CT scan slice, Slice 513 of 836

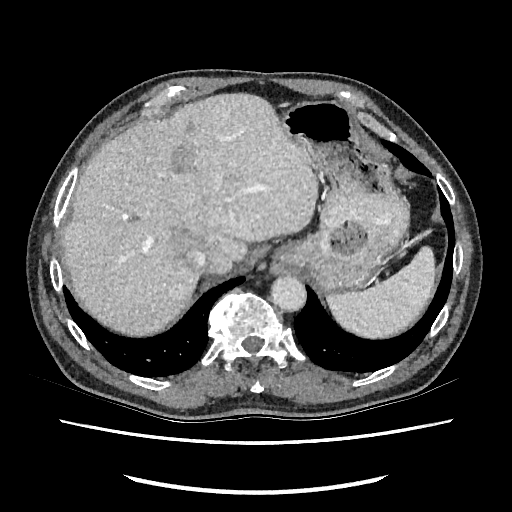

2 hepatic lesion regions are located at 172, 229, 204, 266; 171, 148, 195, 171. The liver is located at 63, 95, 317, 332.